Brain.
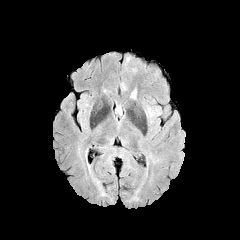
FLAIR MR.
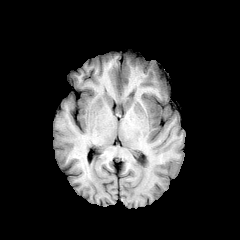
Same slice, T1-weighted MR.
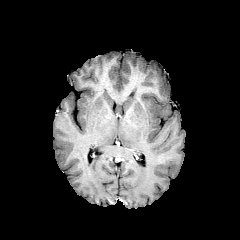
Post-contrast T1-weighted MR image.
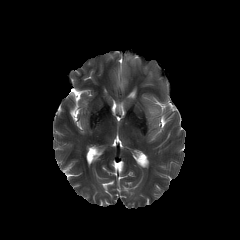
T2-weighted MR.
{"edema": ["[145,107,161,120]"]}